FLAIR MR image.
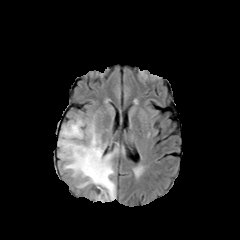
T1-weighted magnetic resonance.
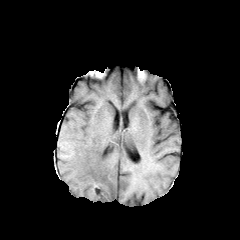
Post-contrast T1-weighted MR image.
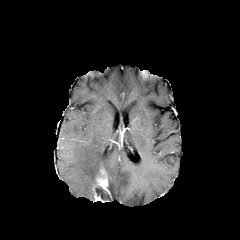
T2-weighted MR image.
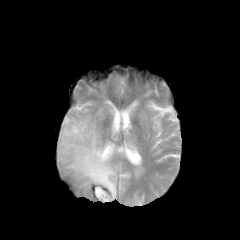
Head.
Edema: bounding box rect(58, 117, 119, 200).
Enhancing tumor: bounding box rect(96, 170, 107, 190).
Non-enhancing tumor core: bounding box rect(95, 166, 105, 183).